CT slice | Slice 432/588 | Field of view 351 mm wide, 1.00 mm slice spacing
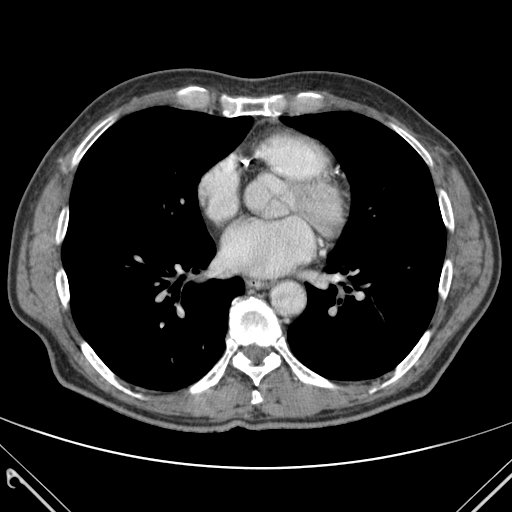
Annotated regions:
- bone: bbox(439, 261, 451, 297); bbox(175, 87, 204, 94); bbox(383, 332, 429, 385); bbox(56, 263, 69, 305); bbox(190, 297, 332, 392); bbox(73, 117, 116, 163); bbox(391, 125, 431, 163); bbox(56, 210, 68, 245); bbox(221, 93, 324, 116); bbox(82, 343, 131, 393); bbox(252, 391, 261, 403); bbox(439, 191, 453, 228)
- lung: bbox(281, 111, 445, 380); bbox(61, 106, 252, 390)